FLAIR MRI.
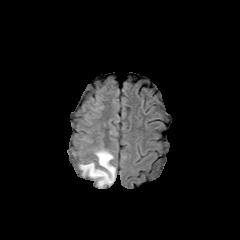
T1-weighted MR.
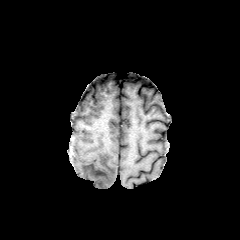
Post-contrast T1-weighted magnetic resonance.
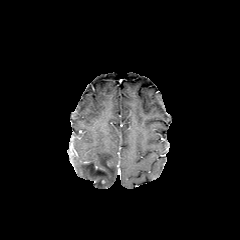
T2-weighted magnetic resonance.
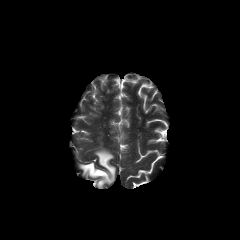
Head.
<segmentation>
  <non-enhancing_tumor_core>l=90, t=166, r=106, b=176</non-enhancing_tumor_core>
  <edema>l=78, t=149, r=115, b=187</edema>
</segmentation>